Chest, Field of view 404x404 mm, CT scan slice, Slice 341 of 493 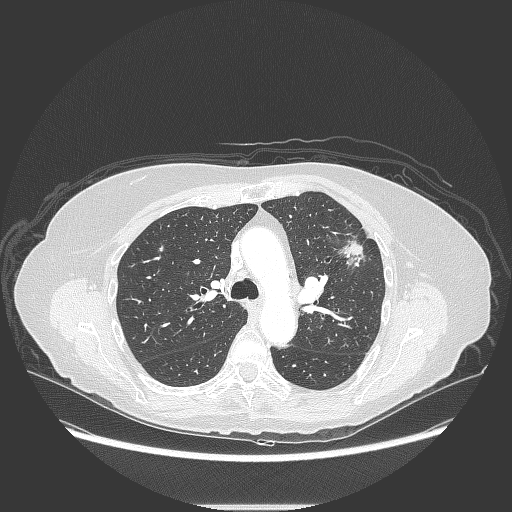 The lung tumor is located at x1=336, y1=234, x2=372, y2=268.